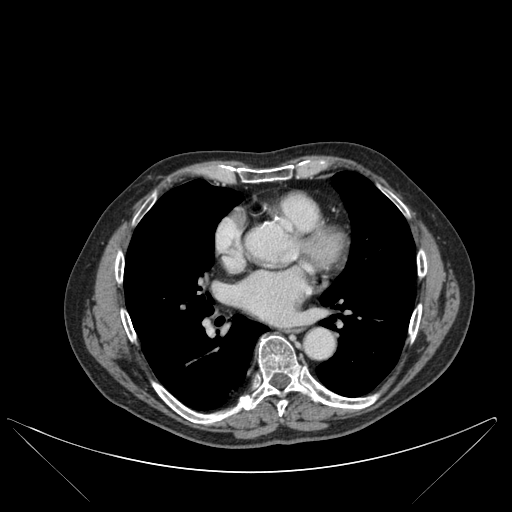
Computed tomography | Image size 512x512
lung: 124:179:268:409, 316:171:415:396 | bone: 121:310:135:340, 417:250:426:276, 153:335:377:423, 219:162:308:182, 115:251:124:282, 397:200:408:213, 409:304:421:341, 277:399:287:416